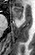 Hippocampus; MRI
anterior hippocampus: region(12, 6, 23, 19)